Abdomen. Slice index 98. CT scan slice. 512x512 px. 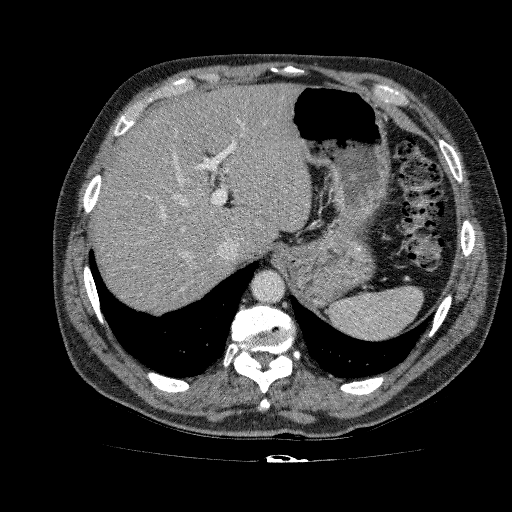 The liver lies within 90:83:310:314.